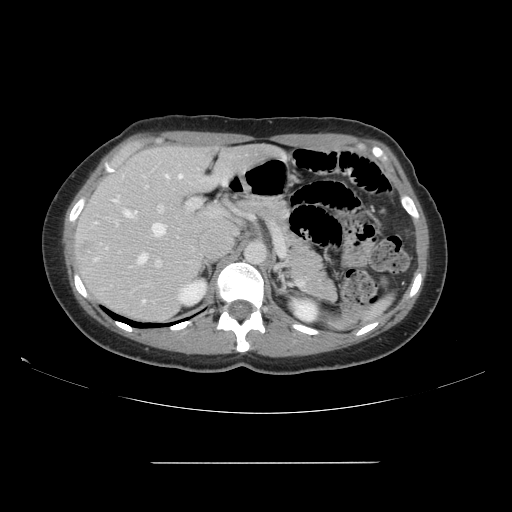

Image size 512x512 | Computed tomography | Abdomen
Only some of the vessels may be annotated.
partial: true
hepatic_vessel:
  # 15 of 18 shown
  - box(94, 221, 97, 224)
  - box(93, 257, 98, 261)
  - box(188, 198, 200, 208)
  - box(122, 175, 123, 177)
  - box(115, 221, 117, 225)
  - box(113, 195, 119, 202)
  - box(179, 175, 182, 178)
  - box(155, 260, 160, 267)
  - box(152, 223, 166, 236)
  - box(137, 253, 147, 264)
  - box(164, 174, 168, 177)
  - box(123, 210, 137, 216)
  - box(158, 205, 163, 211)
  - box(142, 299, 145, 303)
  - box(145, 184, 148, 187)